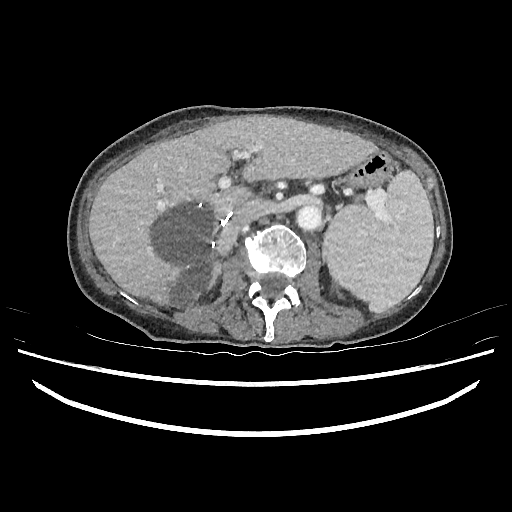 512x512 px | CT
2 liver regions are bounded by 206,260,218,288; 89,117,373,306. The liver lesion appears at 153,204,219,306.